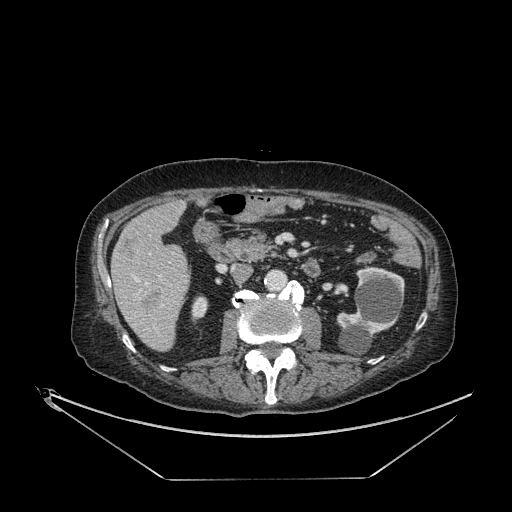 Liver, Image size 512x512, CT scan slice

2 liver lesion regions appear at <bbox>141, 290, 160, 313</bbox>, <bbox>120, 238, 137, 257</bbox>. The liver lies within <bbox>112, 201, 189, 351</bbox>. 5 kidney regions are located at <bbox>357, 267, 404, 293</bbox>, <bbox>337, 309, 395, 334</bbox>, <bbox>335, 284, 347, 293</bbox>, <bbox>192, 297, 206, 317</bbox>, <bbox>322, 283, 331, 290</bbox>.